Slice 77 of 96; CT slice 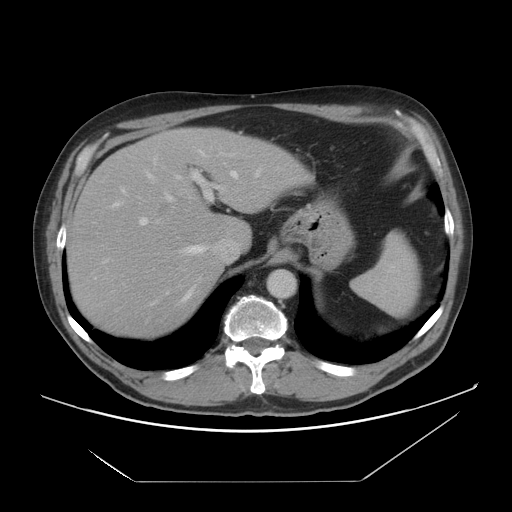
Hepatic lesion: box=[157, 203, 168, 217].
Liver: box=[65, 127, 313, 336].